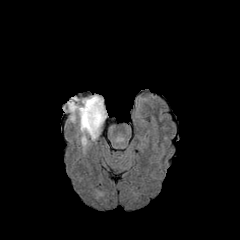
FLAIR MR.
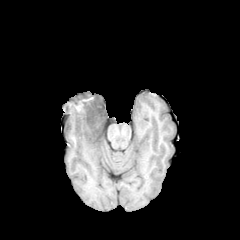
T1-weighted magnetic resonance.
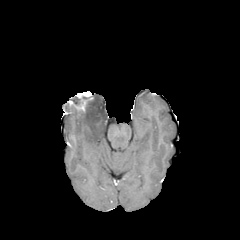
Post-contrast T1-weighted MR image.
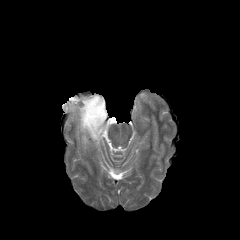
T2-weighted MR.
Non-enhancing tumor core: rect(66, 96, 105, 121).
Edema: rect(66, 106, 106, 148).